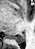 35x49; Hippocampus; MRI

The posterior hippocampus is bounded by 11, 32, 24, 42.